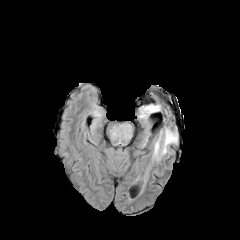
FLAIR MRI.
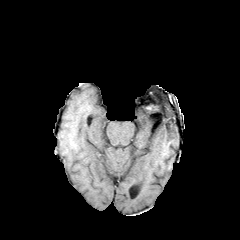
Same slice, T1-weighted MR.
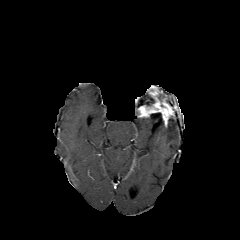
Same slice, post-contrast T1-weighted magnetic resonance.
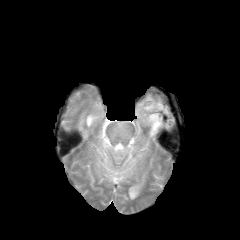
T2-weighted magnetic resonance.
Image size 240x240. Brain.
Enhancing tumor: bounding box 138,98,170,119.
Edema: bounding box 152,127,175,159.